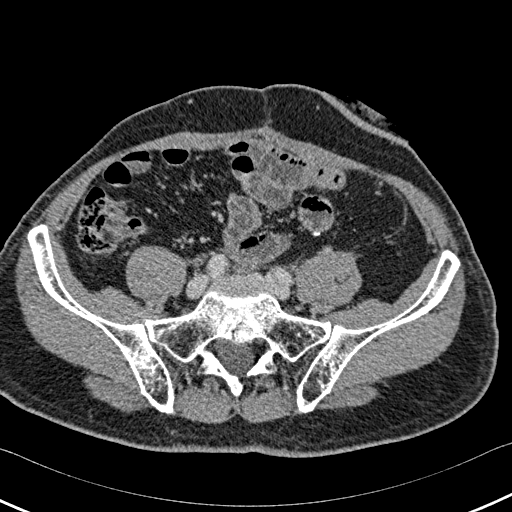
CT scan slice, 512x512 px

<segmentation>
  <bone>(x1=28, y1=225, x2=459, y2=413)</bone>
</segmentation>